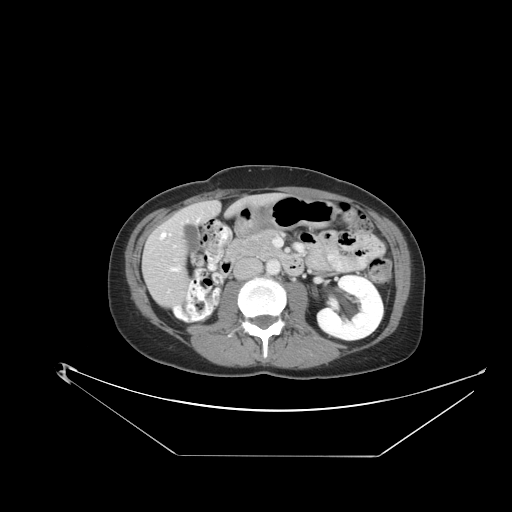

Image size 512x512 | CT image

pancreatic tumor: <box>257,235,269,246</box> | pancreas: <box>230,230,279,259</box>